512x512. Field of view 474x474 mm. CT image.
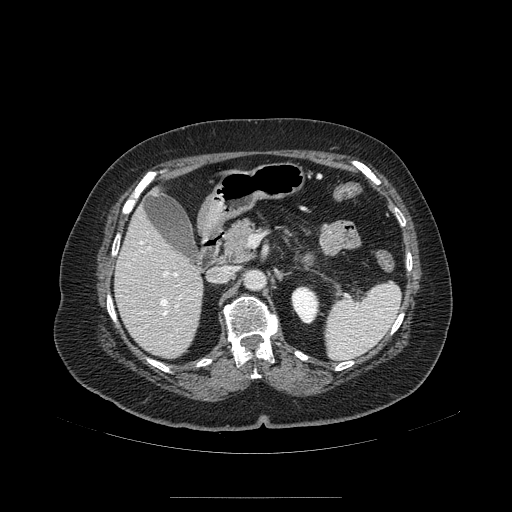
<segmentation>
  <pancreas>box(223, 219, 260, 265)</pancreas>
</segmentation>